Slice index 24; Abdomen; Computed tomography
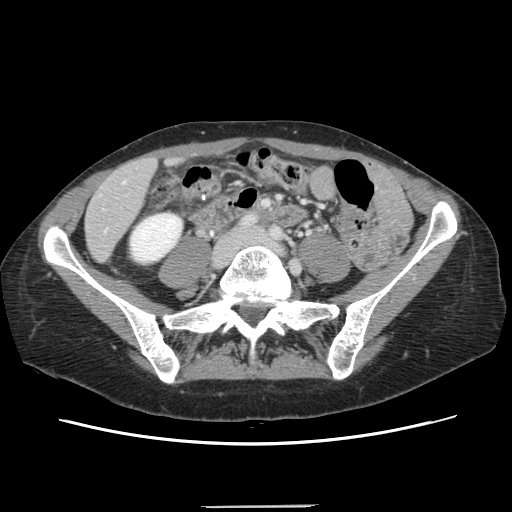

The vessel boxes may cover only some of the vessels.
hepatic_vessel:
  - [122,181,124,183]